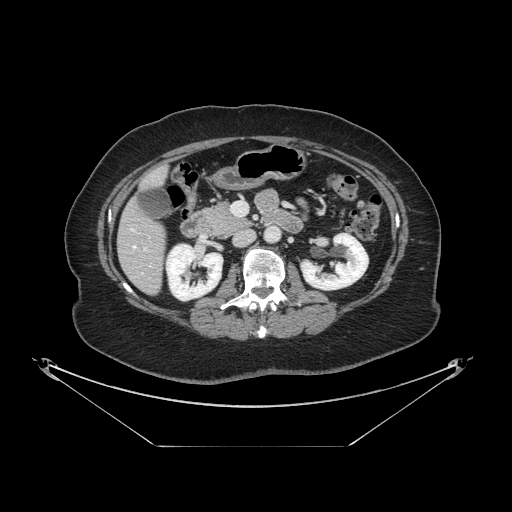
CT
<segmentation>
  <pancreas>x1=202 y1=203 x2=251 y2=237</pancreas>
</segmentation>